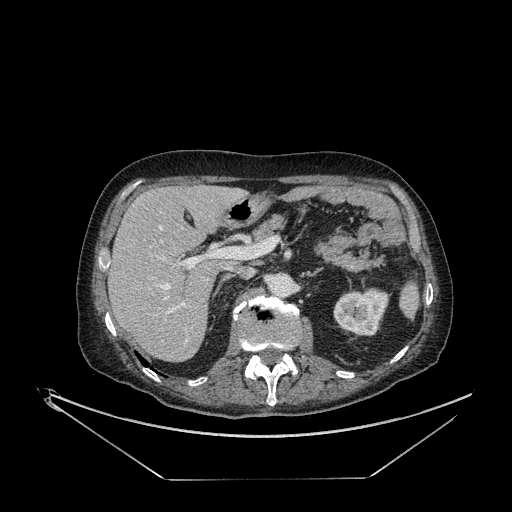
CT | Image size 512x512

{"liver": ["region(108, 185, 246, 361)"], "kidney": ["region(334, 288, 387, 335)"]}